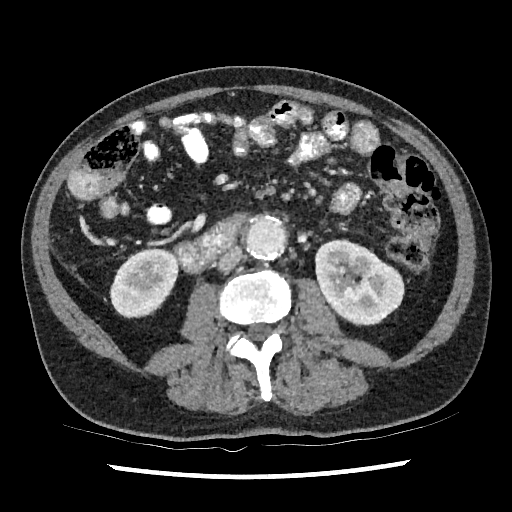 Computed tomography. kidney: (315,240,403,324), (111,249,177,317)